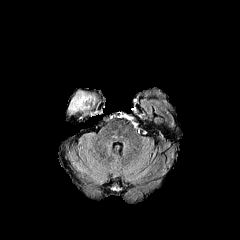
FLAIR MR image.
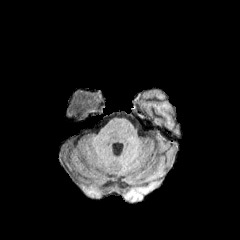
T1-weighted MR image of the same slice.
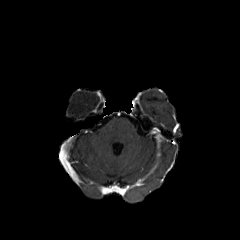
Post-contrast T1-weighted MR of the same slice.
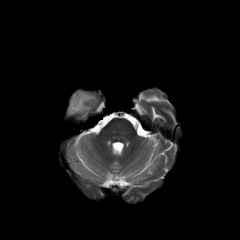
Same slice, T2-weighted MR.
240x240 px
The edema is at x1=67, y1=91, x2=99, y2=118.